512x512 px. CT scan slice. Field of view 360 mm wide, 1.25 mm slice spacing. 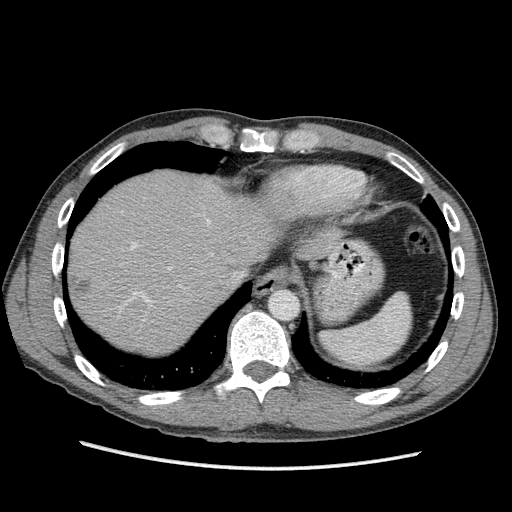
Liver lesion = [70, 275, 92, 294].
Liver = [293, 224, 344, 261], [69, 169, 288, 356].